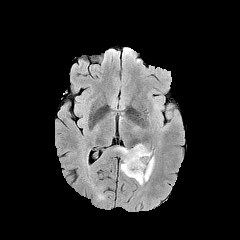
FLAIR MR image.
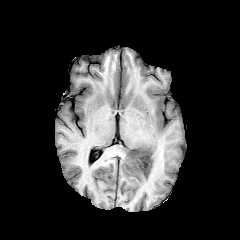
T1-weighted MRI.
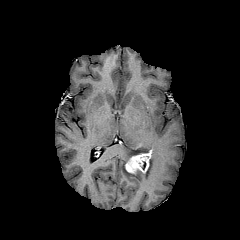
Same slice, post-contrast T1-weighted MR.
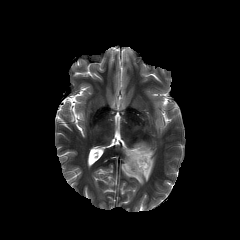
T2-weighted magnetic resonance.
240x240 px, Head
Findings:
* enhancing tumor: bbox(125, 150, 152, 172)
* edema: bbox(113, 143, 154, 184)